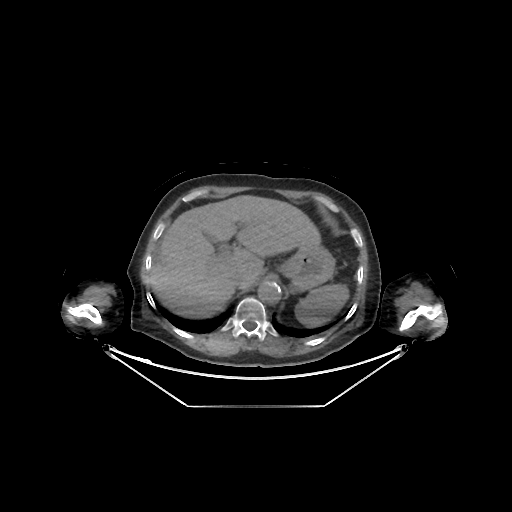
CT. Liver. <segmentation>
  <liver>150,196,319,317</liver>
  <lung>272,308,349,337; 151,294,232,333</lung>
  <bone>358,267,362,283; 400,305,441,330; 154,224,163,238; 147,293,154,306; 233,298,268,338; 306,338,323,345; 174,329,193,338; 146,255,150,269; 346,304,356,319; 68,303,101,324</bone>
</segmentation>